Liver. Slice 61 of 151. CT slice.
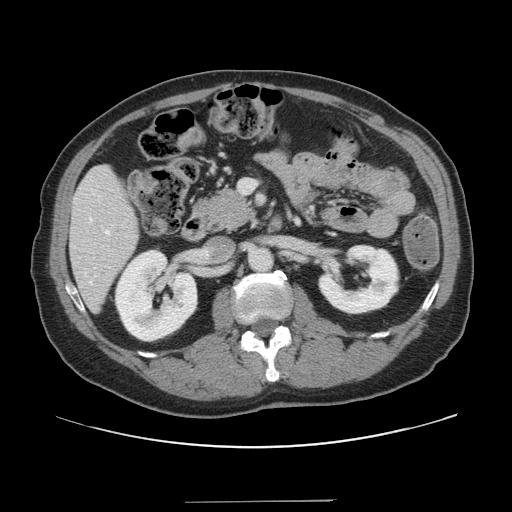

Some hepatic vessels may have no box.
Hepatic vessel: [105,230,109,234], [239,180,255,193].